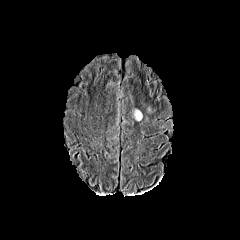
FLAIR MR.
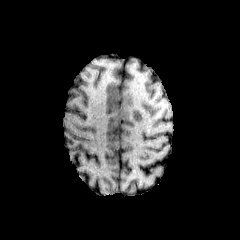
T1-weighted MRI of the same slice.
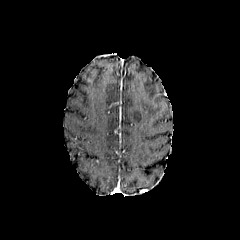
Post-contrast T1-weighted MRI.
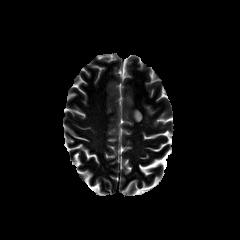
T2-weighted MRI of the same slice.
Head
The edema appears at x1=133, y1=108, x2=143, y2=121.